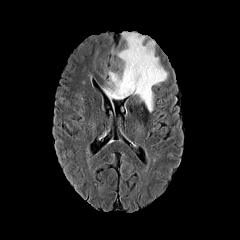
FLAIR MR image.
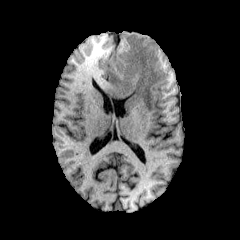
T1-weighted MR.
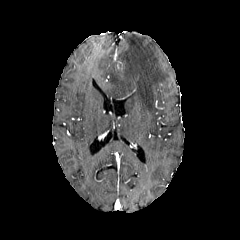
Same slice, post-contrast T1-weighted MR image.
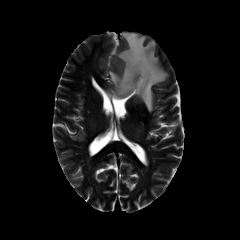
T2-weighted MR image.
240x240 px.
{"edema": ["(x1=102, y1=31, x2=167, y2=111)"]}